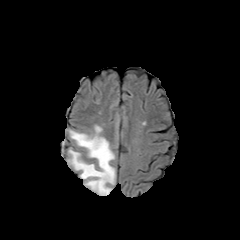
FLAIR MR.
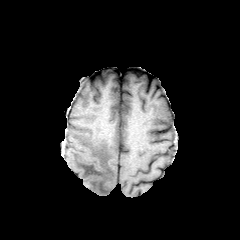
Same slice, T1-weighted MRI.
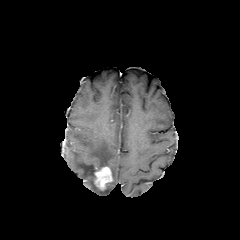
Post-contrast T1-weighted magnetic resonance of the same slice.
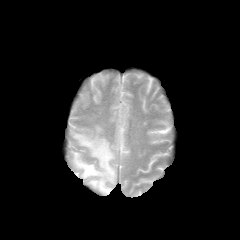
T2-weighted MR.
Head | 240x240 px
The non-enhancing tumor core is bounded by 91,165,107,179. The edema is at 68,126,116,195. The enhancing tumor is at 94,166,112,189.